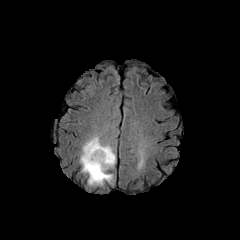
FLAIR MRI.
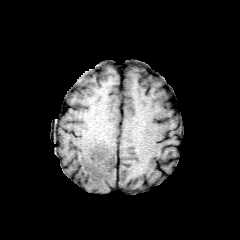
T1-weighted MR.
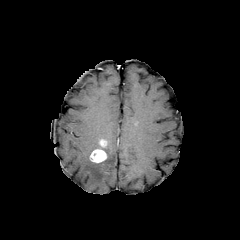
Post-contrast T1-weighted MRI.
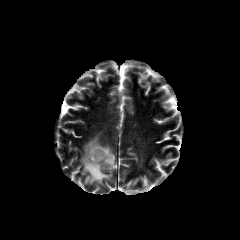
T2-weighted MRI of the same slice.
Brain
Annotated regions:
• edema: left=133, top=150, right=143, bottom=167; left=79, top=132, right=116, bottom=186
• enhancing tumor: left=89, top=140, right=107, bottom=162